FLAIR MRI.
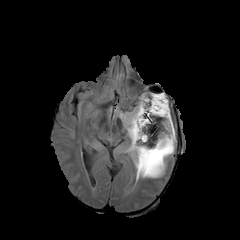
T1-weighted MR image.
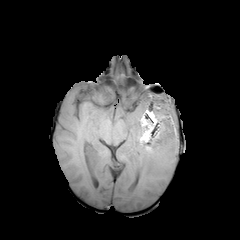
Post-contrast T1-weighted MRI.
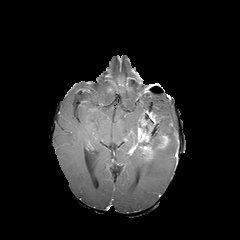
T2-weighted MR image.
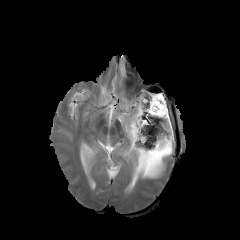
enhancing tumor: box=[142, 148, 153, 159]; box=[137, 127, 147, 141]; box=[158, 136, 168, 148] | edema: box=[116, 92, 175, 182] | non-enhancing tumor core: box=[133, 109, 161, 159]